512x512 px, Abdomen, Image width 496 mm, CT slice

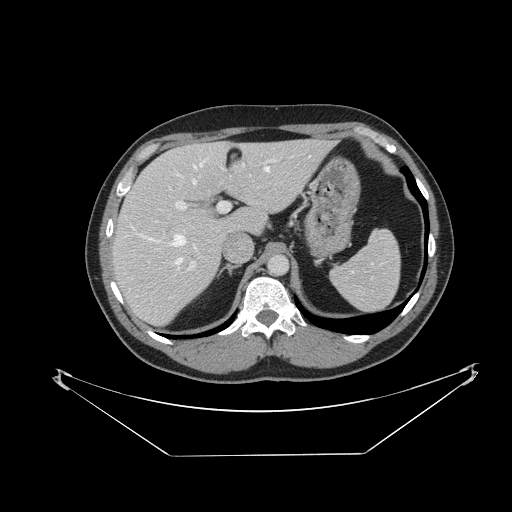

The spleen is bounded by box=[332, 229, 399, 312].